CT slice 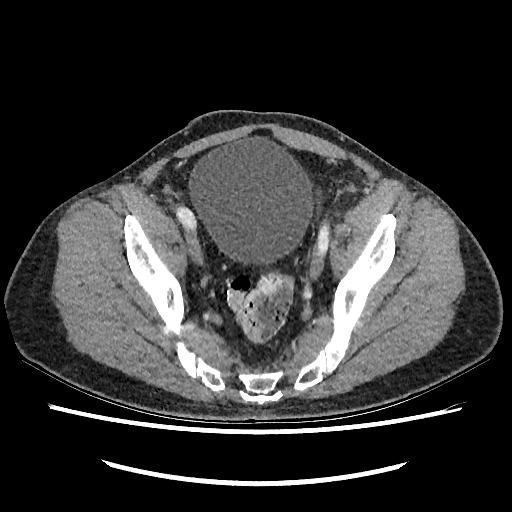

{
  "urinary_bladder": [
    "x1=188 y1=134 x2=314 y2=264"
  ]
}